Slice 8 of 40; MRI; Field of view 36 mm wide, 1.00 mm slice spacing; Medial temporal lobe
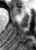 Anterior hippocampus at x1=13 y1=5 x2=20 y2=14.